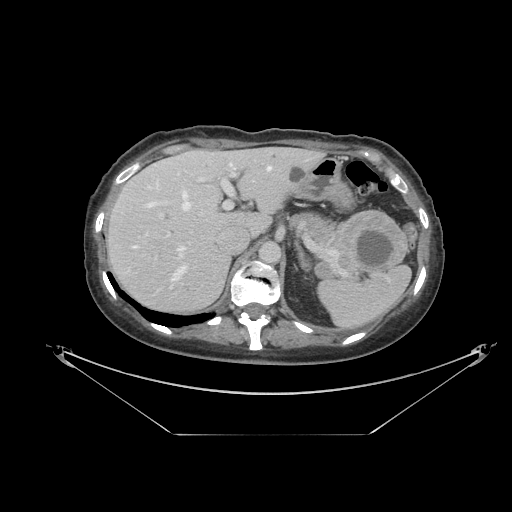

CT slice.

{
  "pancreas": [
    "[291,211,356,279]"
  ],
  "pancreatic_tumor": [
    "[330,209,407,278]"
  ]
}